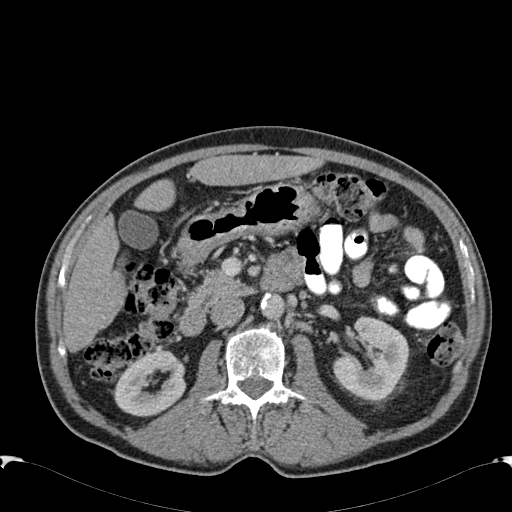

CT slice, Abdomen
3 liver regions are located at bbox=[134, 179, 174, 210]; bbox=[191, 156, 321, 185]; bbox=[63, 214, 125, 351]. 2 kidney regions are bounded by bbox=[115, 350, 185, 415]; bbox=[334, 318, 408, 400].